Field of view 373x373 mm. CT slice.
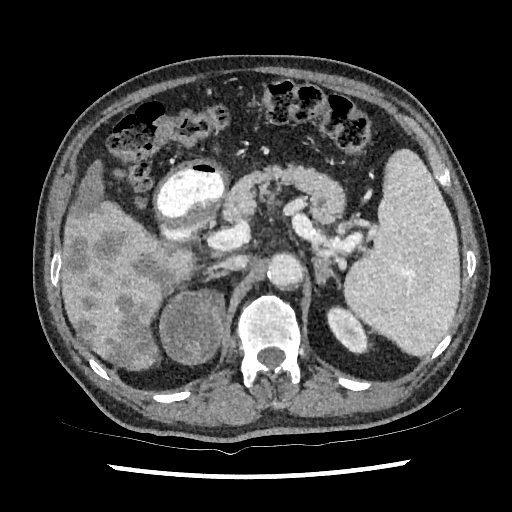
The kidney is located at box(328, 308, 366, 352). 2 liver regions appear at box(61, 192, 197, 362); box(127, 357, 156, 369). 7 hepatic lesion regions are bounded by box(74, 318, 95, 346); box(104, 295, 157, 367); box(159, 244, 174, 255); box(132, 253, 178, 292); box(80, 295, 102, 312); box(69, 161, 102, 218); box(64, 230, 128, 289).